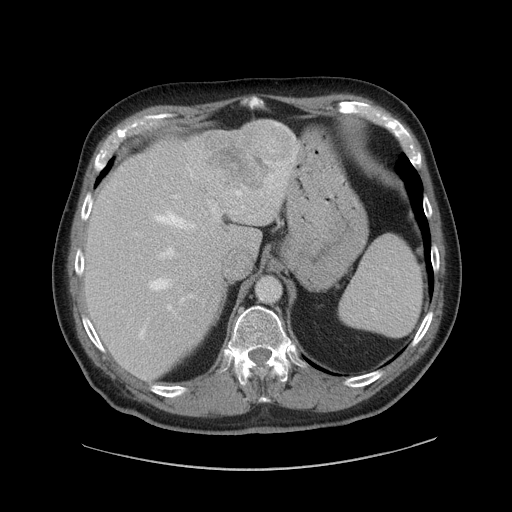 Computed tomography. Liver.
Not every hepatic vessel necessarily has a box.
Liver tumor — left=200, top=121, right=294, bottom=195.
Hepatic vessel — left=167, top=305, right=171, bottom=309; left=236, top=193, right=241, bottom=195; left=249, top=216, right=252, bottom=217; left=147, top=318, right=148, bottom=319; left=189, top=295, right=191, bottom=297; left=161, top=248, right=173, bottom=258; left=155, top=211, right=194, bottom=227; left=181, top=298, right=183, bottom=301; left=145, top=179, right=147, bottom=180; left=210, top=204, right=218, bottom=220; left=241, top=205, right=245, bottom=208; left=139, top=328, right=144, bottom=338; left=150, top=278, right=167, bottom=289; left=160, top=201, right=162, bottom=202.